CT scan slice; 512x512 px 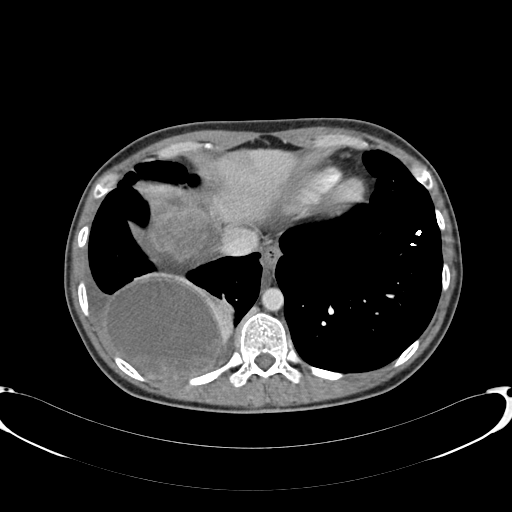

Liver = (210, 149, 296, 224).
Liver lesion = (232, 152, 252, 167).